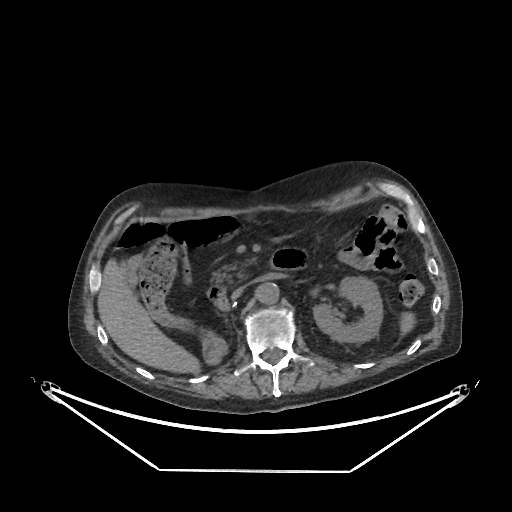

512x512 px | CT slice
Liver = l=98, t=256, r=199, b=372.
Kidney = l=314, t=276, r=382, b=343.